CT slice, Image width 500 mm 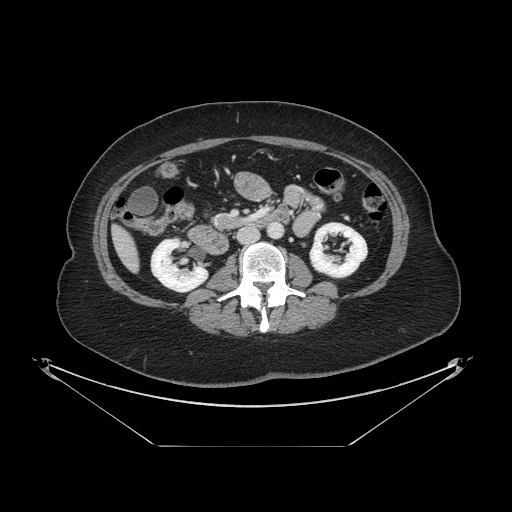

pancreas:
  - [x1=213, y1=213, x2=243, y2=230]